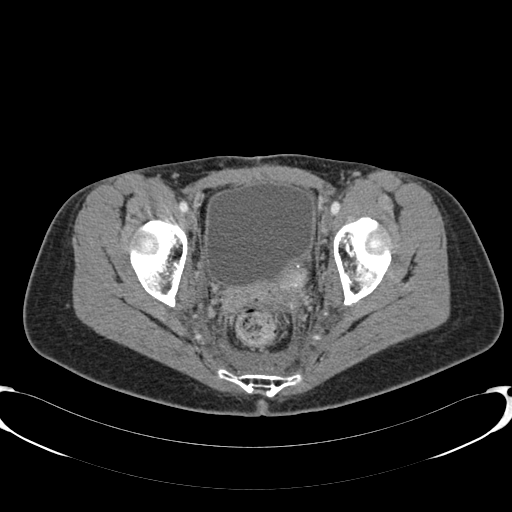
512x512 px | Lower abdomen | CT slice
Urinary bladder: region(207, 183, 312, 285).